MR image | Hippocampus
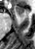
Anterior hippocampus — x1=15 y1=5 x2=24 y2=15.